Slice 85/141. CT scan slice.

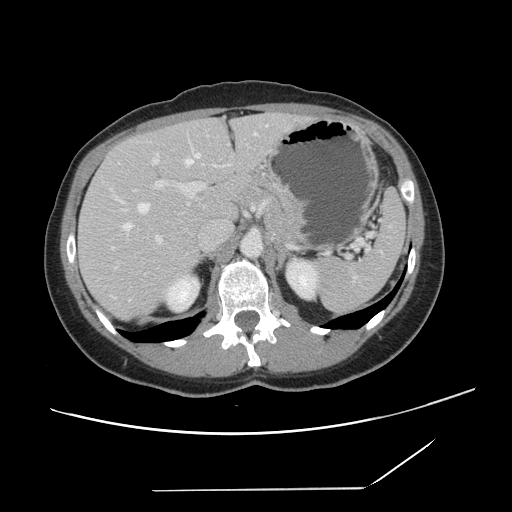

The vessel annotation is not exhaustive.
Top 15 of 17 hepatic vessel regions at 253 133 256 135, 156 180 165 186, 177 182 203 190, 156 235 161 242, 152 153 158 164, 214 165 218 166, 114 195 123 203, 225 164 230 165, 138 203 149 212, 122 209 126 210, 110 247 114 249, 110 189 112 190, 123 224 131 229, 189 141 199 157, 186 159 192 165.